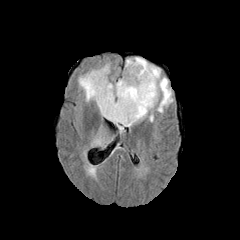
FLAIR MRI.
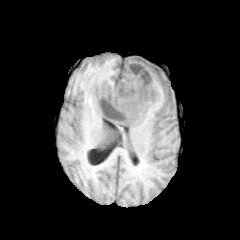
T1-weighted MR.
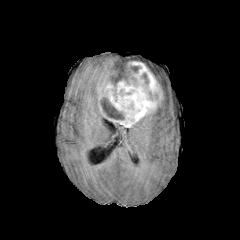
Post-contrast T1-weighted MR.
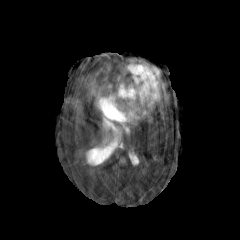
T2-weighted MRI.
240x240 px
Non-enhancing tumor core: box(141, 72, 148, 84); box(101, 97, 124, 120); box(129, 66, 141, 73); box(148, 92, 159, 100).
Enhancing tumor: box(97, 61, 163, 127).
Edema: box(95, 126, 110, 144); box(131, 110, 153, 128); box(122, 57, 173, 114); box(78, 63, 110, 109); box(116, 124, 125, 133).